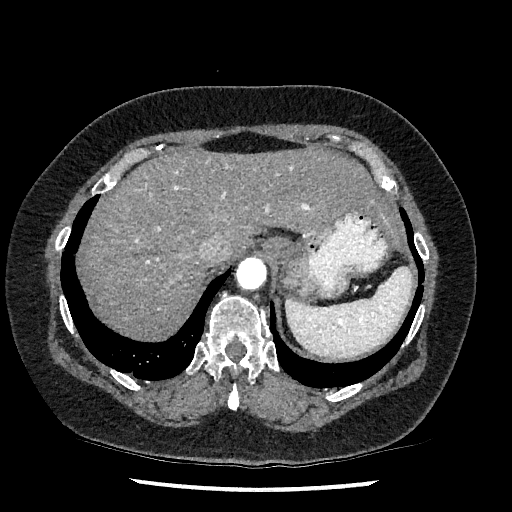
CT image; 512x512 px
The liver is located at [x1=83, y1=146, x2=404, y2=338].